512x512, Slice 70/139, CT 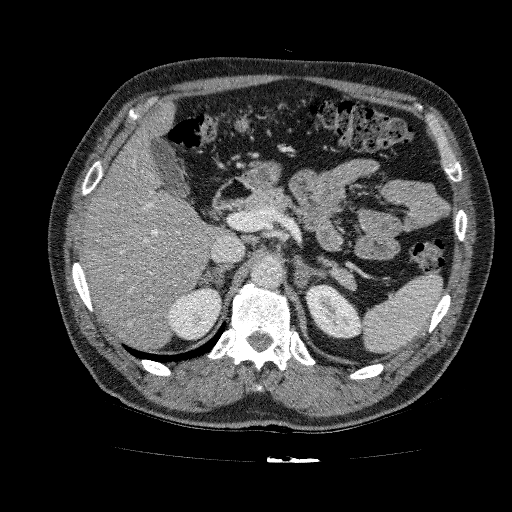 Kidney at (x1=167, y1=288, x2=220, y2=339), (x1=306, y1=285, x2=361, y2=337).
Liver at (x1=81, y1=98, x2=231, y2=348).